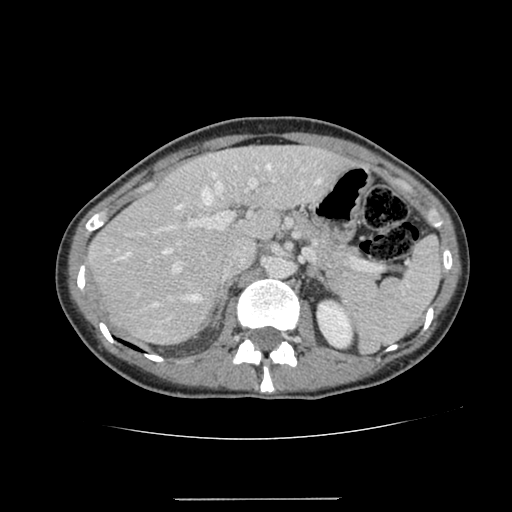
CT slice; 512x512
Annotated regions:
* kidney: x1=317 y1=302 x2=351 y2=347
* liver: x1=89 y1=145 x2=353 y2=344